Image size 512x512; CT
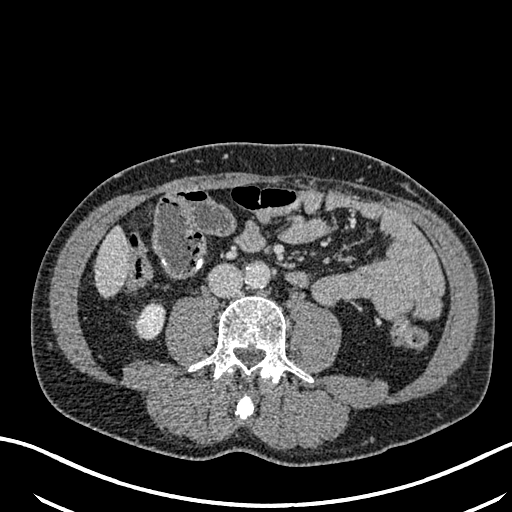 Annotated regions:
- kidney: [137, 304, 163, 337]
- liver: [96, 227, 126, 295]